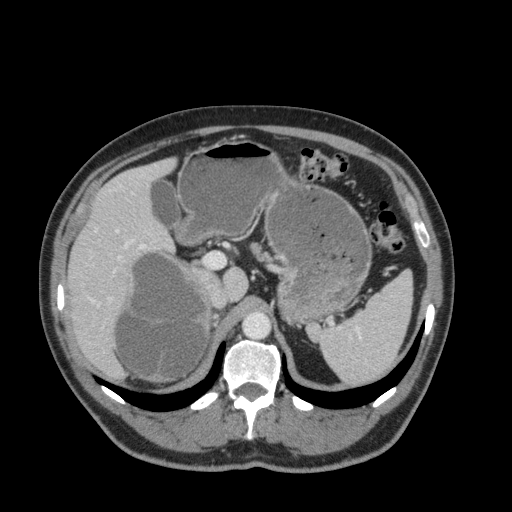
CT; 512x512 px; Abdomen
Segmented structures:
- liver: x1=69, y1=160, x2=172, y2=376; x1=224, y1=269, x2=247, y2=299